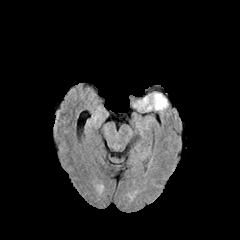
FLAIR magnetic resonance.
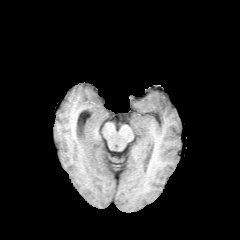
T1-weighted MRI.
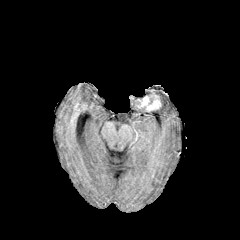
Post-contrast T1-weighted magnetic resonance.
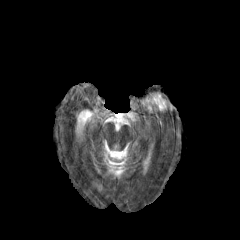
T2-weighted MRI of the same slice.
240x240
Segmented structures:
* edema: bbox(133, 100, 142, 109); bbox(143, 92, 168, 111)
* enhancing tumor: bbox(141, 96, 149, 106); bbox(145, 96, 160, 110)